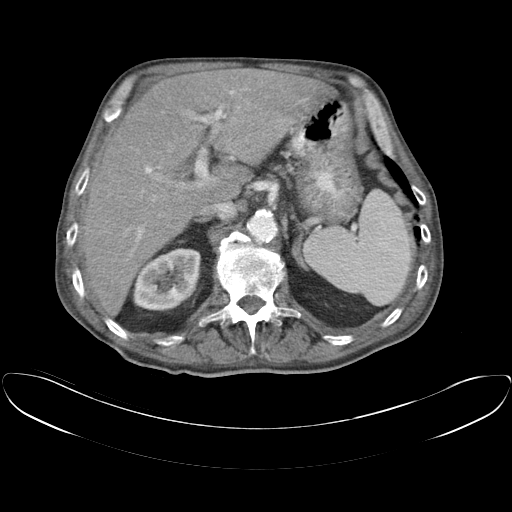

CT
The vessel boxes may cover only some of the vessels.
Hepatic vessel = 196, 162, 208, 181; 248, 103, 250, 104; 222, 113, 225, 115; 229, 89, 234, 95; 167, 181, 169, 182; 129, 227, 144, 256; 145, 167, 151, 172; 228, 139, 230, 140; 242, 87, 247, 90; 220, 104, 222, 108; 153, 196, 155, 199; 182, 109, 199, 119; 158, 214, 161, 217; 176, 183, 183, 187.